Slice 492/908. CT. 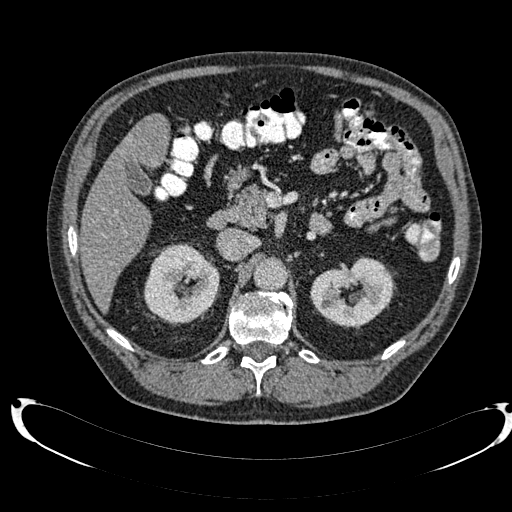 Annotated regions:
• liver: x1=81 y1=114 x2=168 y2=313
• kidney: x1=310 y1=257 x2=393 y2=327, x1=144 y1=244 x2=219 y2=323